CT image | Slice 67 of 105 | Field of view 404 mm wide, 2.50 mm slice spacing

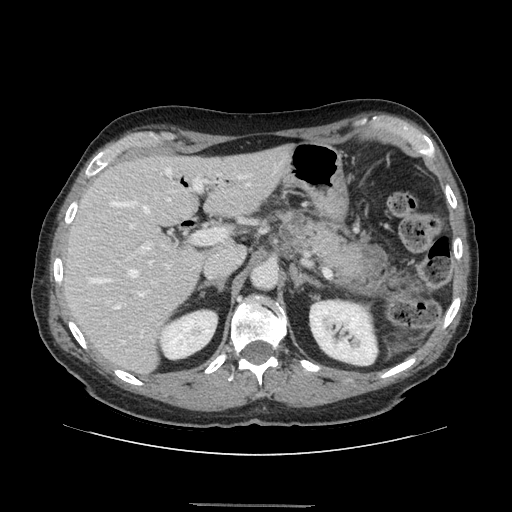 {
  "pancreas": [
    "<bbox>294, 219, 362, 278</bbox>"
  ]
}